Brain
FLAIR magnetic resonance.
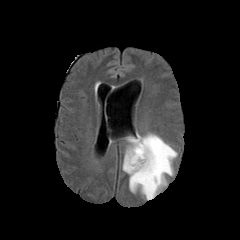
T1-weighted MRI.
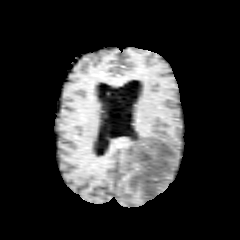
Post-contrast T1-weighted MR image.
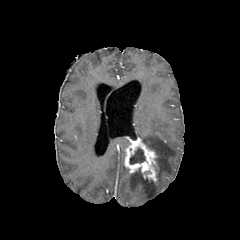
T2-weighted MRI.
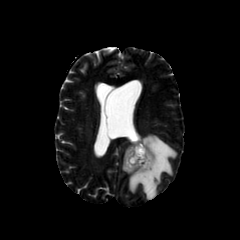
enhancing_tumor:
  - [x1=124, y1=136, x2=158, y2=184]
edema:
  - [x1=122, y1=132, x2=177, y2=200]
non-enhancing_tumor_core:
  - [x1=130, y1=148, x2=144, y2=164]